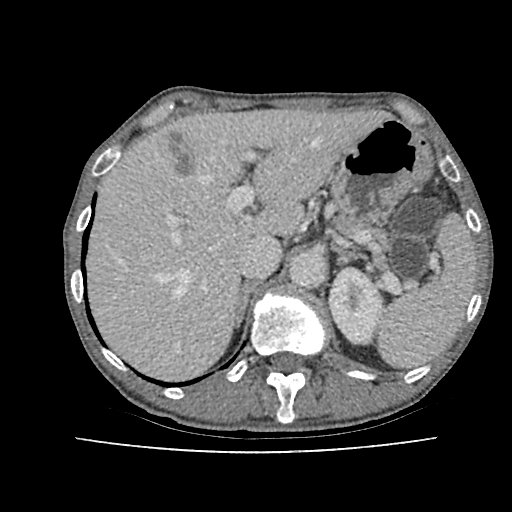 Liver; CT image
Annotated regions:
- hepatic lesion: [167, 132, 195, 177]
- liver: [89, 110, 378, 379]
- kidney: [329, 271, 380, 341]